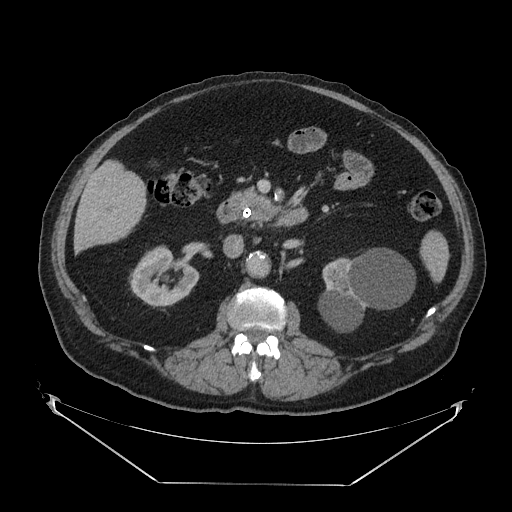
CT slice

Pancreatic tumor = (253, 201, 264, 212).
Pancreas = (232, 190, 275, 218).